Slice 78/155; Image size 240x240
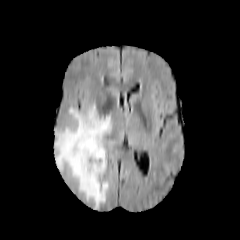
FLAIR MR.
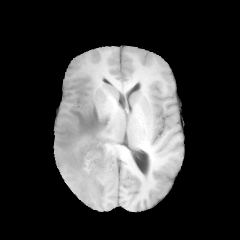
T1-weighted magnetic resonance.
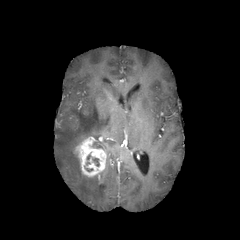
Post-contrast T1-weighted MRI.
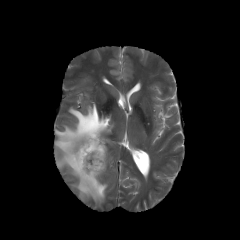
T2-weighted MR image.
Edema at rect(55, 102, 113, 206).
Non-enhancing tumor core at rect(86, 155, 100, 166).
Enhancing tumor at rect(75, 137, 106, 177).